Image size 512x512. Computed tomography. Slice index 461. 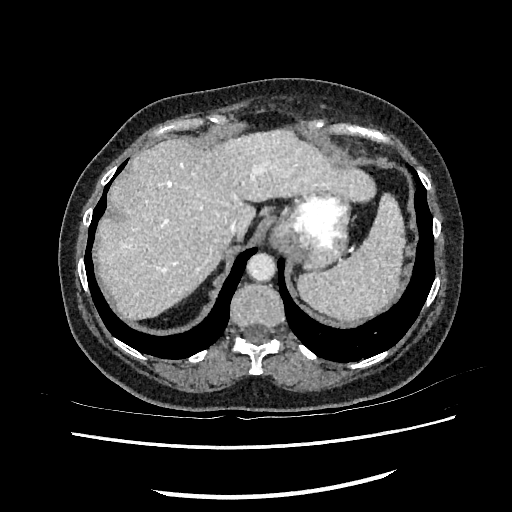 * liver: x1=96, y1=130, x2=374, y2=319